Chest, CT image 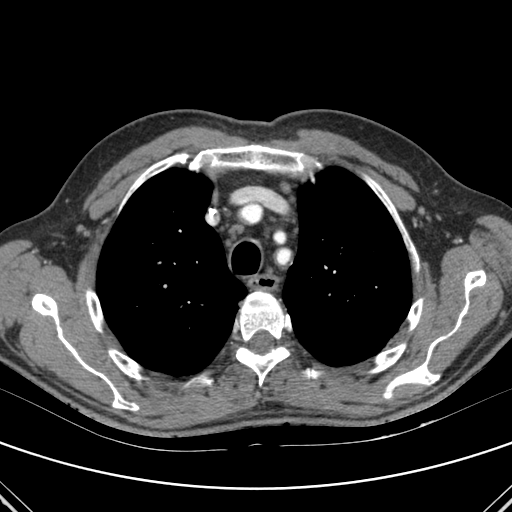
13 bone regions are bounded by x1=236, y1=346, x2=289, y2=385; x1=189, y1=145, x2=312, y2=171; x1=32, y1=294, x2=138, y2=410; x1=124, y1=153, x2=188, y2=202; x1=185, y1=375, x2=212, y2=386; x1=407, y1=298, x2=422, y2=330; x1=235, y1=291, x2=291, y2=341; x1=370, y1=343, x2=405, y2=372; x1=86, y1=289, x2=102, y2=331; x1=108, y1=349, x2=143, y2=379; x1=303, y1=369, x2=321, y2=378; x1=365, y1=175, x2=418, y2=271; x1=383, y1=270, x2=486, y2=398. 2 lung regions appear at x1=282, y1=167, x2=411, y2=366; x1=96, y1=168, x2=246, y2=376.